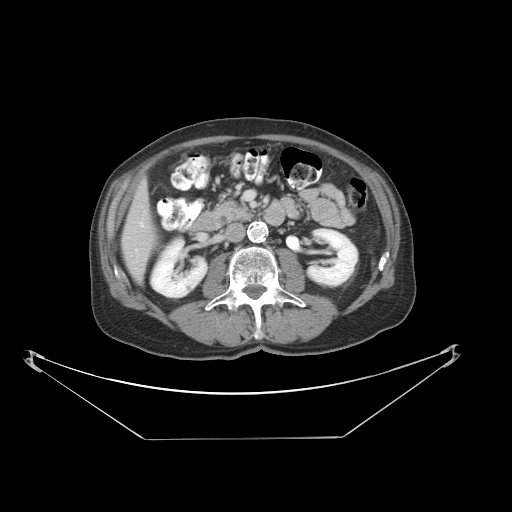
CT slice; Liver
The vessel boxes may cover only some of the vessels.
hepatic_vessel:
  - rect(139, 221, 143, 227)
  - rect(135, 249, 137, 251)